Slice 403/751; Image size 512x512; CT 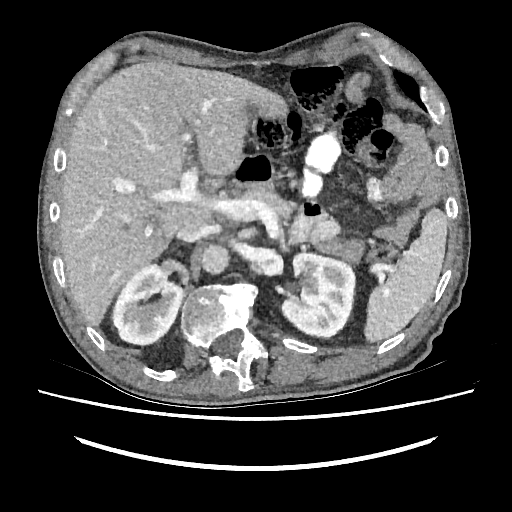
{"kidney": ["[113, 265, 182, 344]", "[282, 253, 354, 336]"], "liver": ["[62, 62, 287, 324]"], "hepatic_lesion": ["[244, 103, 260, 117]", "[148, 214, 158, 223]"]}